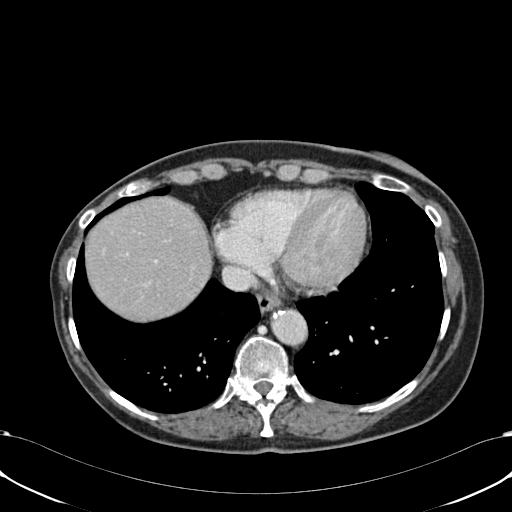
Computed tomography. Image size 512x512. liver:
  - left=86, top=197, right=210, bottom=319